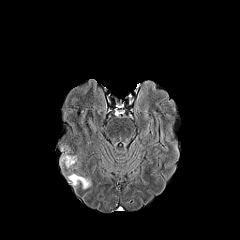
FLAIR magnetic resonance.
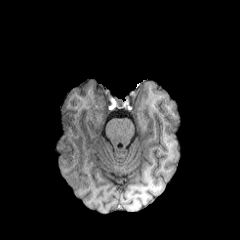
Same slice, T1-weighted MRI.
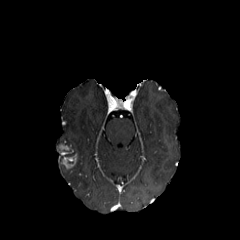
Post-contrast T1-weighted MRI.
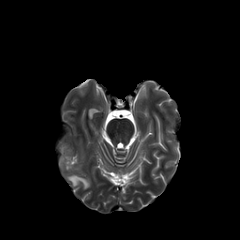
T2-weighted MRI of the same slice.
Brain
The edema lies within bbox=[68, 175, 90, 189]. 2 enhancing tumor regions appear at bbox=[59, 154, 75, 168]; bbox=[59, 144, 69, 155].